Image width 351 mm. CT scan slice.

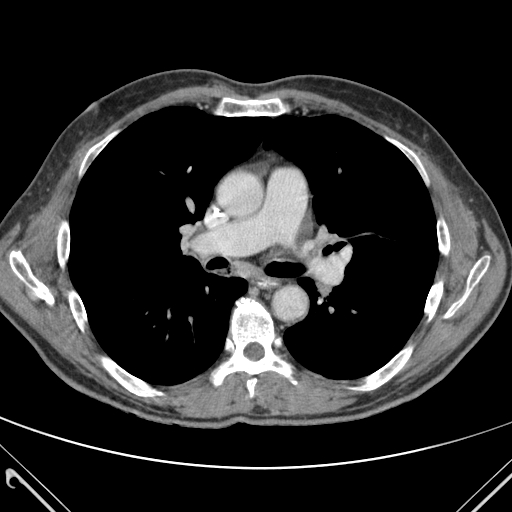
13 bone regions are located at left=57, top=222, right=69, bottom=266; left=354, top=348, right=411, bottom=390; left=214, top=298, right=291, bottom=384; left=81, top=132, right=115, bottom=170; left=10, top=251, right=53, bottom=303; left=102, top=358, right=161, bottom=396; left=445, top=256, right=489, bottom=317; left=389, top=139, right=425, bottom=175; left=425, top=282, right=442, bottom=319; left=247, top=378, right=256, bottom=396; left=216, top=98, right=290, bottom=116; left=437, top=221, right=449, bottom=254; left=69, top=292, right=86, bottom=329. The lung is at left=69, top=107, right=438, bottom=384.